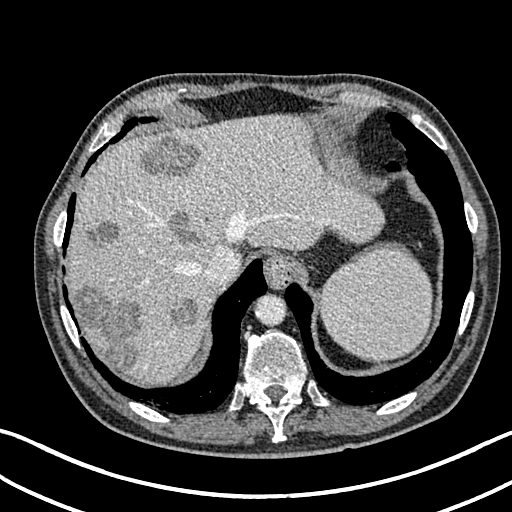
CT slice

<segmentation>
  <liver><box>80,320,109,358</box>, <box>68,116,383,381</box></liver>
  <focal_liver_lesion><box>87,222,119,245</box>, <box>167,298,196,326</box>, <box>75,287,142,367</box>, <box>169,211,197,239</box>, <box>141,136,199,177</box></focal_liver_lesion>
</segmentation>